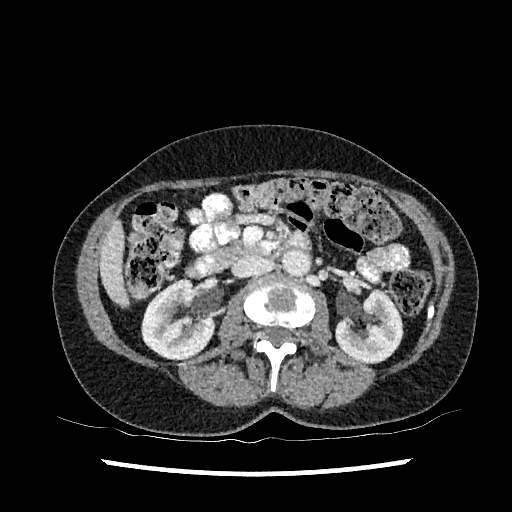
512x512 px, CT slice, Abdomen
liver:
  - 99, 221, 126, 304
kidney:
  - 336, 291, 402, 362
  - 142, 280, 213, 358